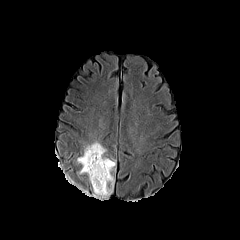
FLAIR MRI.
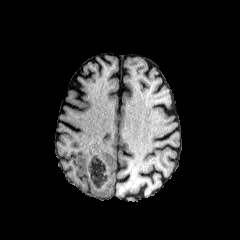
T1-weighted MR of the same slice.
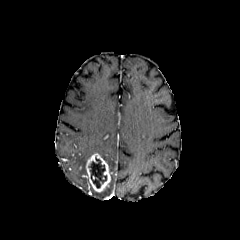
Post-contrast T1-weighted MR.
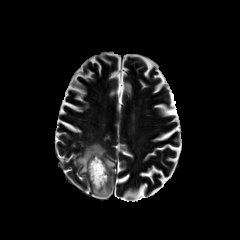
T2-weighted MR image.
<segmentation>
  <enhancing_tumor>85 153 110 192</enhancing_tumor>
  <non-enhancing_tumor_core>88 156 107 188</non-enhancing_tumor_core>
  <edema>94 176 113 196, 105 159 115 171, 77 143 105 173</edema>
</segmentation>